FLAIR MR image.
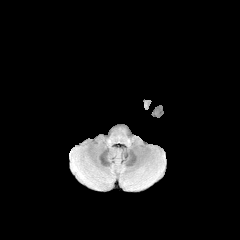
T1-weighted MR.
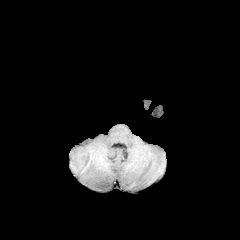
Post-contrast T1-weighted MR.
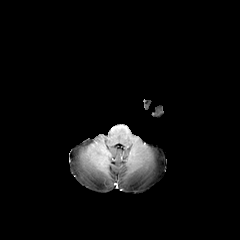
T2-weighted MR image.
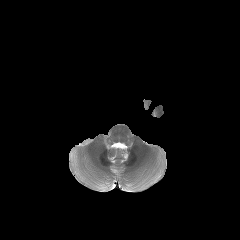
- edema: (81, 170, 107, 188), (72, 150, 79, 164), (133, 170, 159, 186)